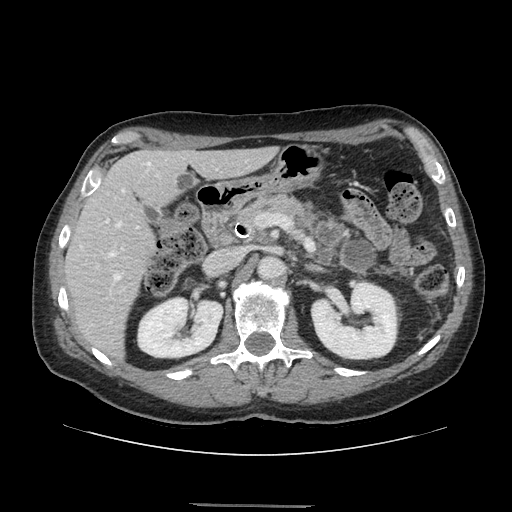

CT scan slice

Findings:
- pancreas: box=[238, 195, 302, 224]